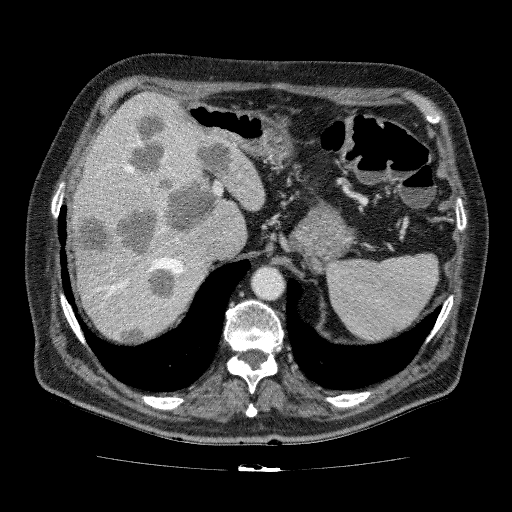
CT slice. 512x512 px. Abdomen. 2 liver regions are bounded by 76, 199, 246, 342; 71, 91, 264, 228. 5 focal liver lesion regions appear at 72, 138, 235, 272; 127, 111, 168, 174; 145, 269, 177, 300; 118, 325, 148, 342; 78, 172, 85, 186.